FLAIR MR image.
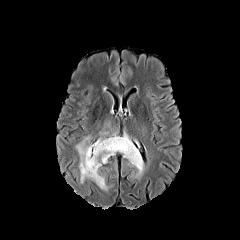
T1-weighted MR.
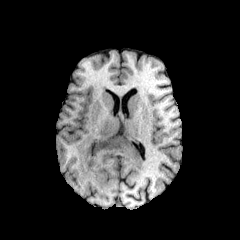
Post-contrast T1-weighted MR image.
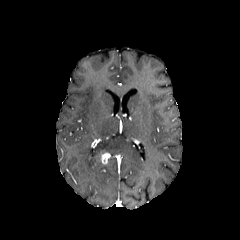
T2-weighted MRI.
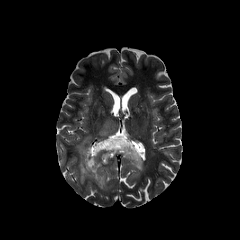
<segmentation>
  <enhancing_tumor>[x1=100, y1=153, x2=110, y2=164]</enhancing_tumor>
  <edema>[x1=76, y1=132, x2=144, y2=189]</edema>
</segmentation>